Liver, Slice index 555, CT, Field of view 382 mm wide, 0.70 mm slice spacing 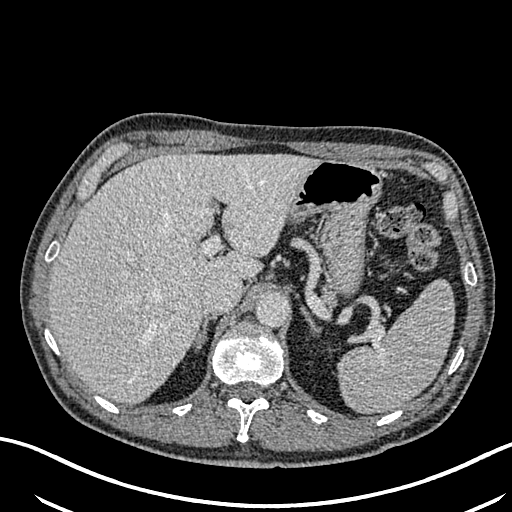 The liver lies within 49,154,319,403.